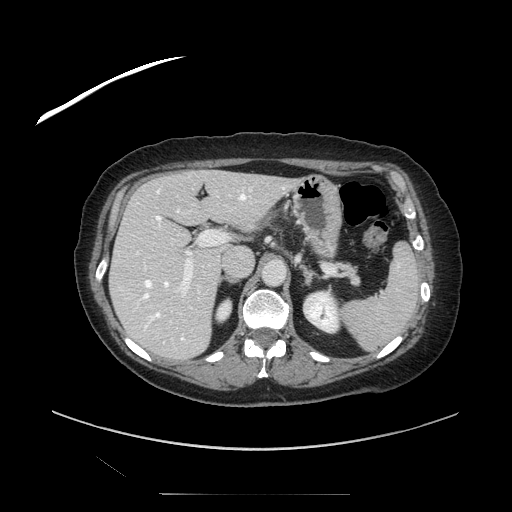 CT slice
- pancreas: [337, 262, 348, 270], [349, 273, 358, 283]